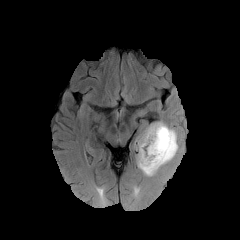
FLAIR magnetic resonance.
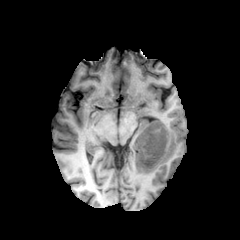
Same slice, T1-weighted MRI.
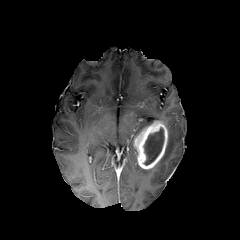
Post-contrast T1-weighted MRI of the same slice.
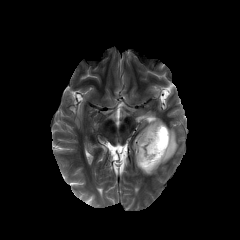
Same slice, T2-weighted magnetic resonance.
Head | 240x240
* enhancing tumor: l=134, t=121, r=167, b=169
* non-enhancing tumor core: l=144, t=127, r=164, b=165
* edema: l=135, t=120, r=178, b=176